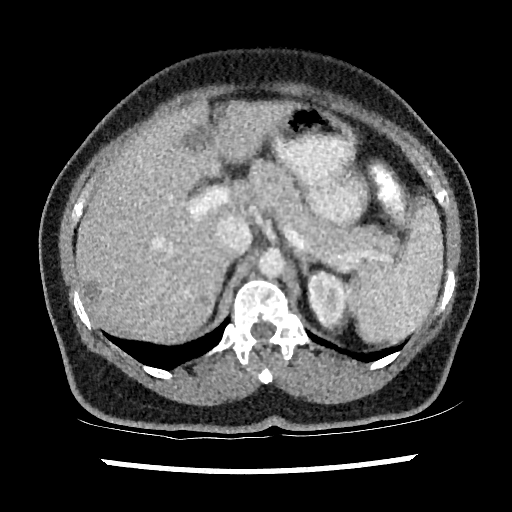

512x512, CT image

The liver lies within box(77, 99, 296, 340). The kidney is at box(309, 272, 359, 325). 4 hepatic lesion regions are located at box(202, 297, 211, 305); box(215, 107, 228, 122); box(183, 126, 213, 150); box(84, 281, 99, 302).